CT scan slice. Image size 512x512.

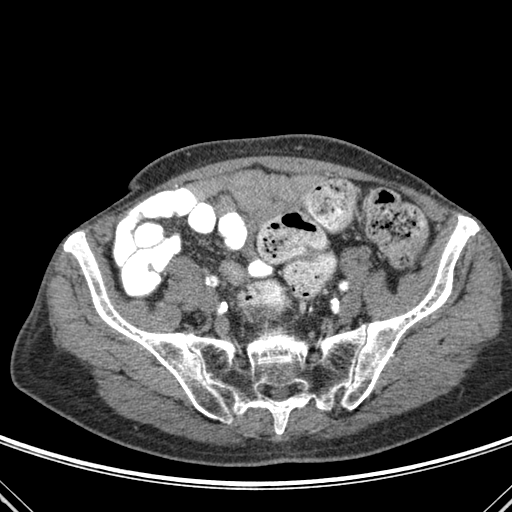

<segmentation>
  <bone>box=[63, 215, 479, 434]</bone>
</segmentation>